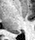 Hippocampus; 35x40; MRI slice
posterior_hippocampus:
  - 10, 31, 19, 33